Field of view 411x411 mm, CT

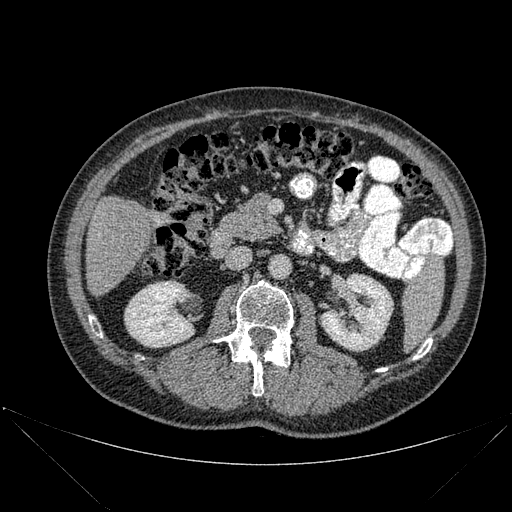
3 bone regions are bounded by region(213, 280, 293, 395); region(89, 315, 101, 337); region(413, 338, 432, 359). 2 kidney regions appear at region(125, 281, 193, 347); region(322, 274, 393, 350). The liver appears at region(86, 196, 150, 295).